FLAIR MR image.
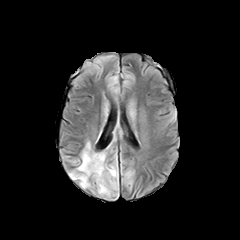
T1-weighted magnetic resonance.
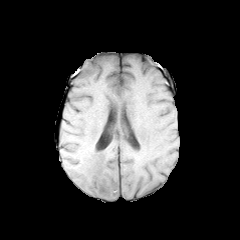
Post-contrast T1-weighted MR image.
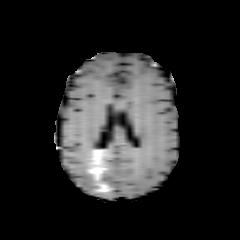
T2-weighted magnetic resonance.
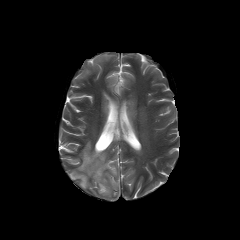
240x240
Non-enhancing tumor core = [87,150,101,174].
Enhancing tumor = [94,158,101,179].
Edema = [78,152,92,172], [71,172,87,187], [105,163,117,175].